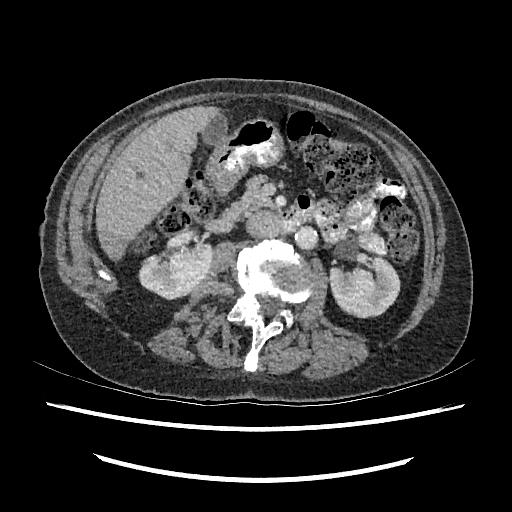
CT scan slice. Image size 512x512.
<segmentation>
  <focal_liver_lesion>bbox=[107, 233, 127, 250]</focal_liver_lesion>
  <liver>bbox=[98, 106, 218, 260]</liver>
  <kidney>bbox=[140, 244, 213, 298]; bbox=[330, 254, 399, 317]</kidney>
</segmentation>